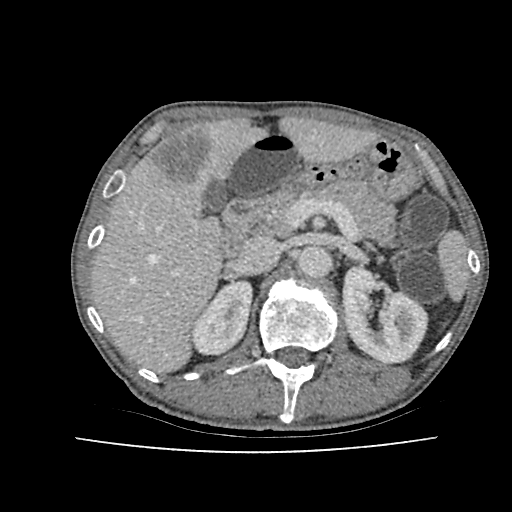

Computed tomography
focal_liver_lesion:
  - l=152, t=132, r=213, b=187
liver:
  - l=93, t=120, r=260, b=369
  - l=283, t=119, r=370, b=160
kidney:
  - l=343, t=268, r=426, b=362
  - l=193, t=282, r=251, b=353